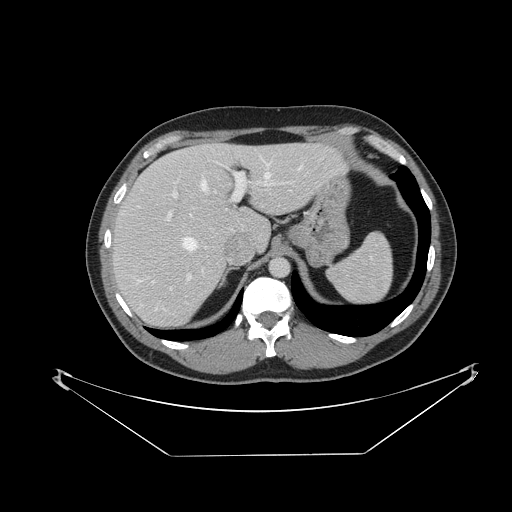

CT scan slice

Spleen = (329,233,392,304).